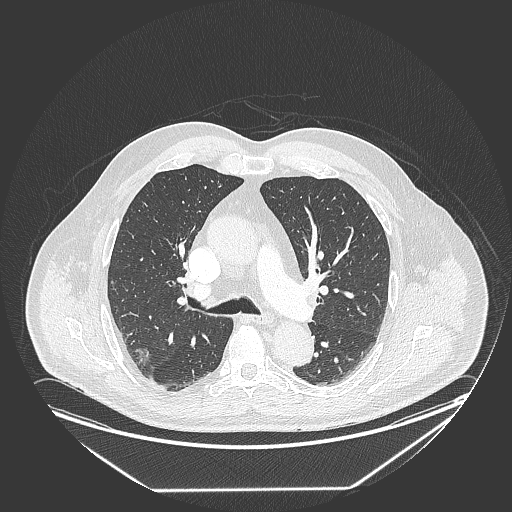 Image size 512x512; CT

lung_tumor:
  - rect(133, 347, 151, 366)